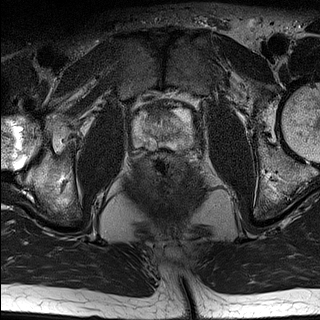
T2-weighted MR.
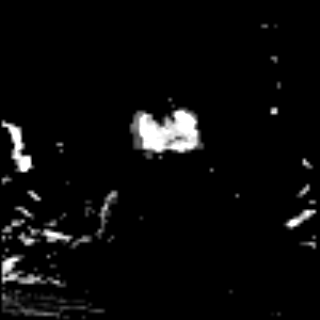
ADC MRI.
<segmentation>
  <prostate_peripheral_zone>region(135, 112, 192, 147)</prostate_peripheral_zone>
  <prostate_transition_zone>region(143, 112, 183, 138)</prostate_transition_zone>
</segmentation>